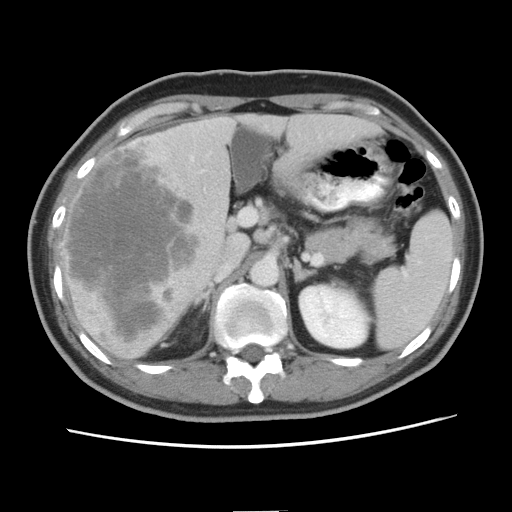

CT scan slice | Abdomen
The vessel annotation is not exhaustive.
The liver tumor is located at rect(64, 142, 200, 342).